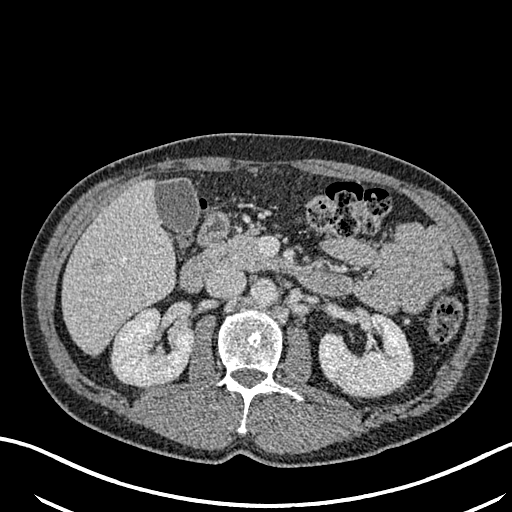 CT, Liver
Segmented structures:
• kidney: box(112, 309, 193, 385); box(320, 311, 412, 395)
• liver: box(64, 179, 175, 353)
• hepatic lesion: box(90, 258, 103, 273)